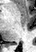
MRI | Hippocampus
Posterior hippocampus — 15, 44, 18, 44.